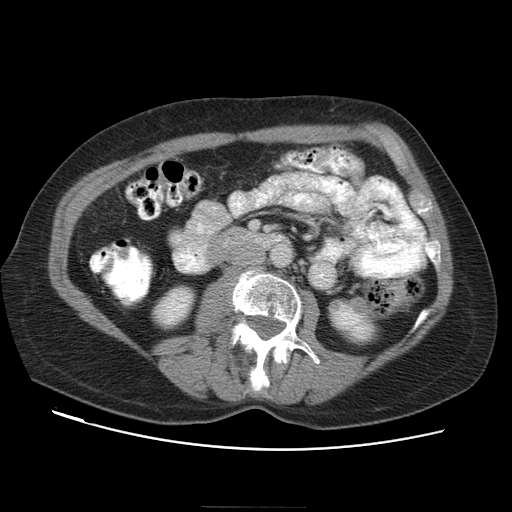

Computed tomography, Image size 512x512
The pancreas lies within [204,227,255,267].